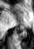
Magnetic resonance | Medial temporal lobe
Posterior hippocampus at [x1=18, y1=30, x2=26, y2=40].